Abdomen. CT slice. Slice 540/630.
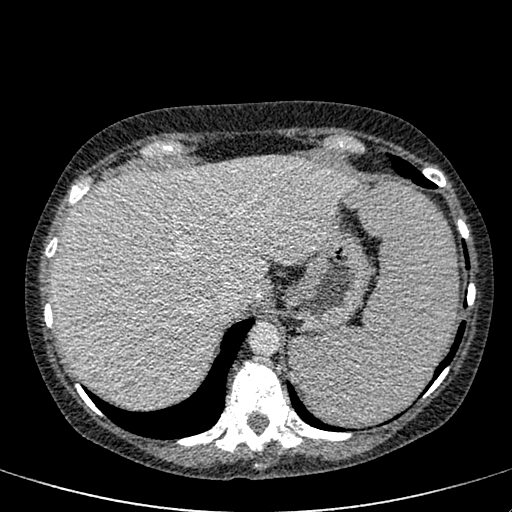
liver:
  - 54,157,356,407